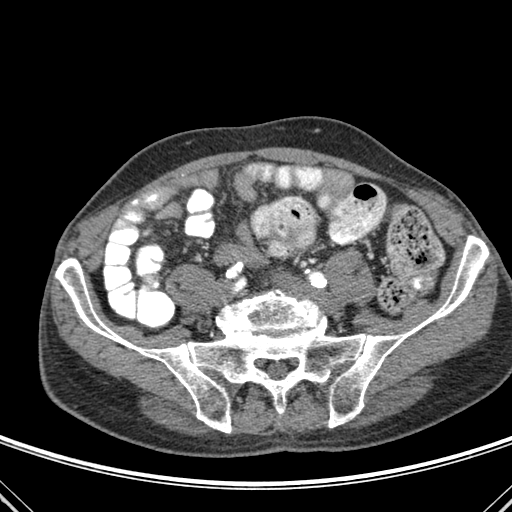
CT image
{"bone": ["(55, 235, 488, 432)"]}